Hippocampus. Magnetic resonance.
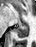
The posterior hippocampus is located at bbox=[14, 24, 29, 37].